512x512, CT

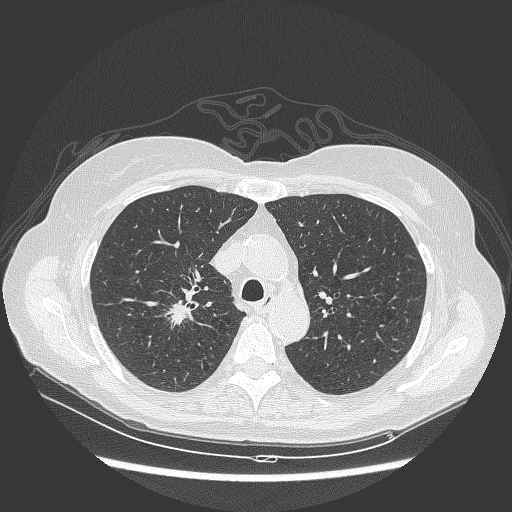 Lung tumor at box=[163, 302, 192, 327].